Abdomen | CT slice 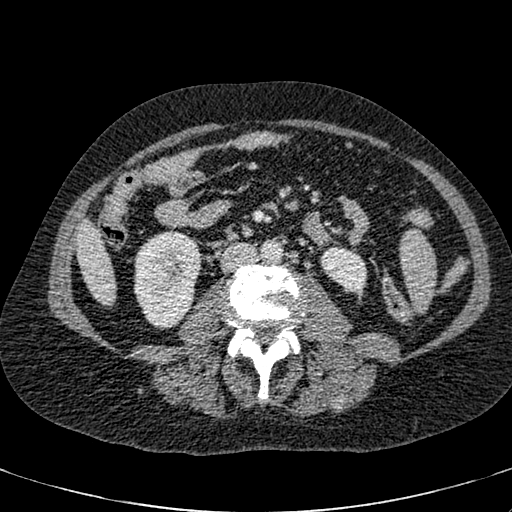

liver: 75 221 114 303 | kidney: 321 247 363 291, 135 232 200 327